Image size 512x512; Slice 534 of 588; Computed tomography; Field of view 351x351 mm 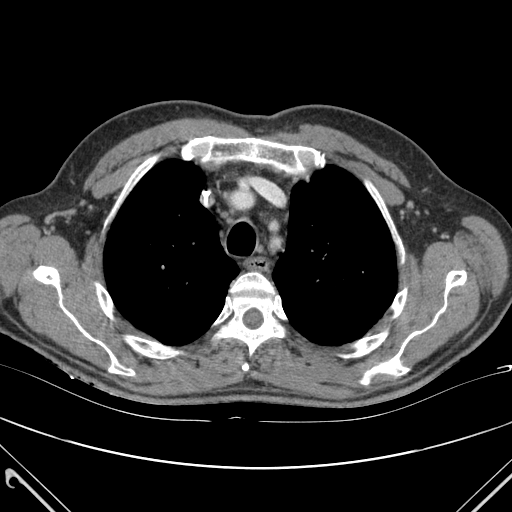

Lung — [272, 165, 397, 345], [104, 159, 239, 345].
Bone — [346, 332, 387, 357], [113, 156, 156, 212], [214, 273, 286, 353], [96, 283, 112, 318], [366, 182, 395, 232], [182, 136, 324, 172], [397, 236, 403, 252], [34, 266, 134, 375], [126, 336, 178, 358], [392, 289, 406, 317], [361, 270, 466, 384].